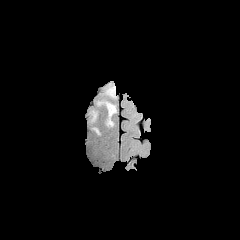
FLAIR MR image.
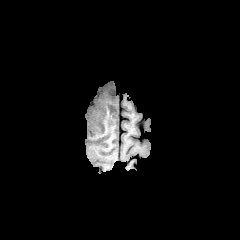
Same slice, T1-weighted magnetic resonance.
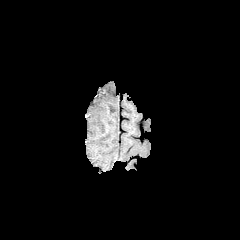
Post-contrast T1-weighted MRI.
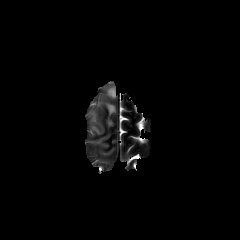
T2-weighted MR.
Segmented structures:
- non-enhancing tumor core: rect(105, 102, 113, 114)
- edema: rect(106, 116, 114, 127); rect(89, 110, 97, 122); rect(97, 83, 115, 106)